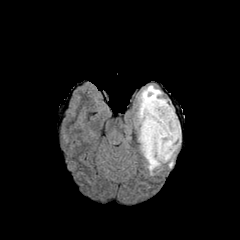
FLAIR MRI.
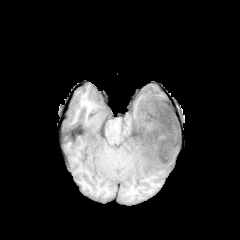
T1-weighted magnetic resonance of the same slice.
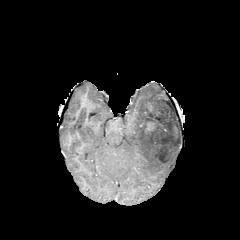
Post-contrast T1-weighted MR of the same slice.
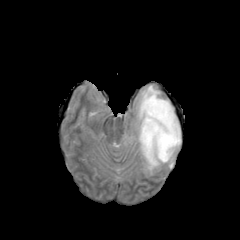
Same slice, T2-weighted MRI.
Brain
<segmentation>
  <non-enhancing_tumor_core>(x1=146, y1=97, x2=175, y2=150)</non-enhancing_tumor_core>
  <edema>(x1=134, y1=85, x2=181, y2=175)</edema>
</segmentation>